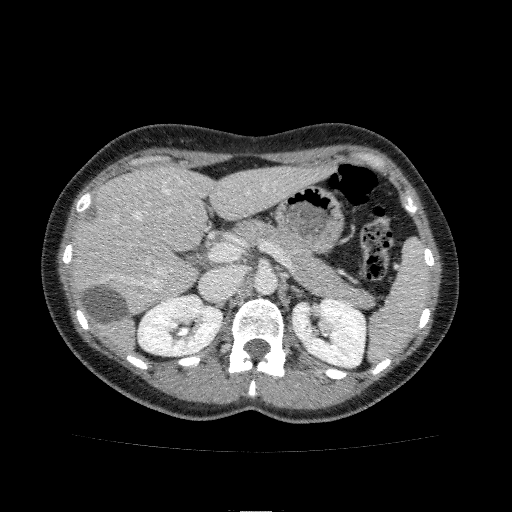

Abdomen, Computed tomography
Kidney — l=138, t=296, r=221, b=355; l=293, t=299, r=365, b=367; l=178, t=328, r=187, b=335.
Liver — l=72, t=165, r=334, b=352.